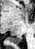

Medial temporal lobe. MRI.
<segmentation>
  <posterior_hippocampus>10,38,21,42</posterior_hippocampus>
</segmentation>